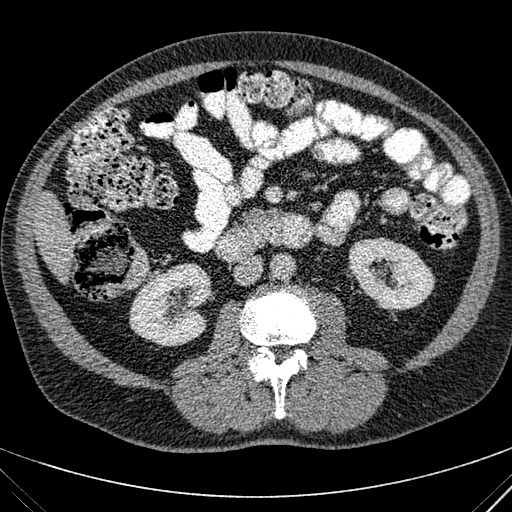 CT slice
kidney: box(349, 238, 434, 309); box(130, 264, 210, 345) | liver: box(36, 191, 69, 282)